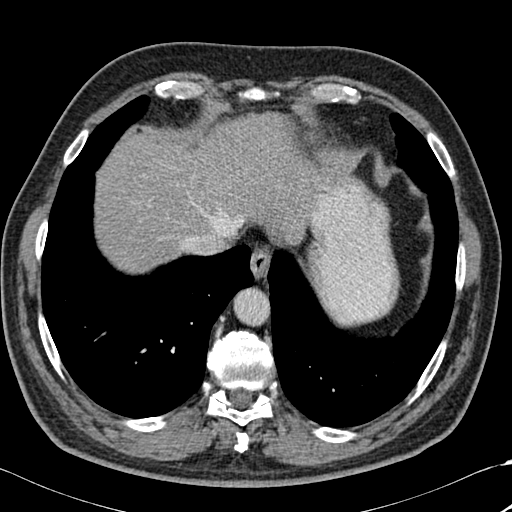 CT scan slice. Abdomen.
Bone — [456,246,465,287], [126,417,164,431], [428,133,453,176], [251,89,262,99], [314,427,354,442], [207,331,275,425], [36,222,47,257], [39,317,60,373], [155,81,182,96], [414,342,445,398], [343,87,359,101], [64,130,87,164], [235,432,248,451].
Liver — [95,115,304,271].
Lung — [41,95,253,418], [267,113,458,427].